Computed tomography.

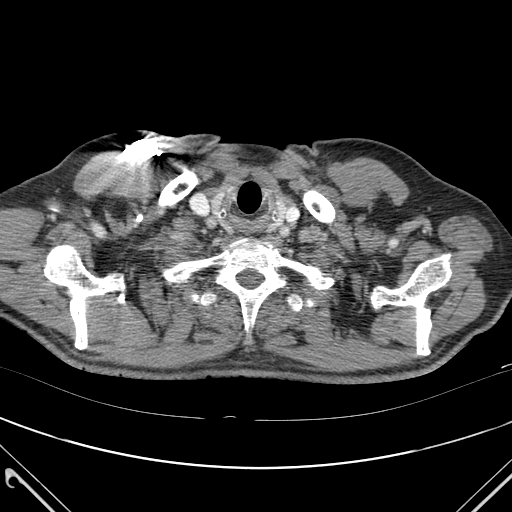
Bone at [164,239,333,330], [201,294,213,304], [44,245,124,349], [159,170,197,206], [288,298,301,310], [303,191,334,222], [371,254,451,355].